Image size 512x512, CT image, Liver
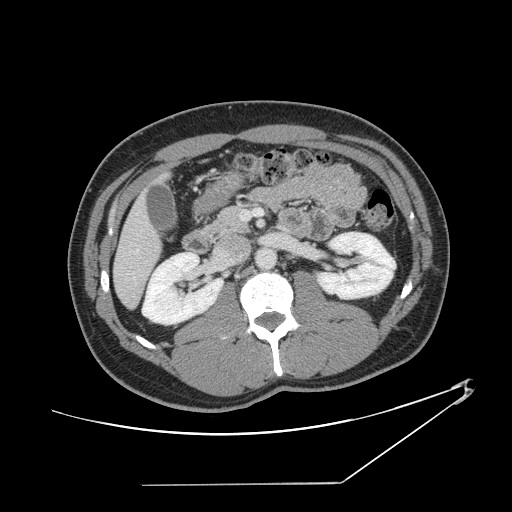

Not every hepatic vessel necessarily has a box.
hepatic_vessel:
  - rect(135, 250, 138, 252)